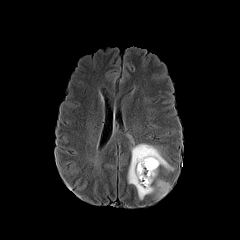
FLAIR magnetic resonance.
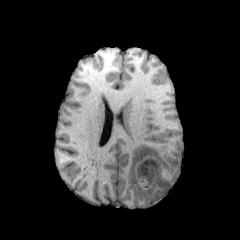
T1-weighted MR.
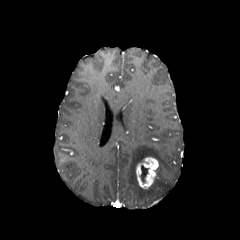
Same slice, post-contrast T1-weighted MRI.
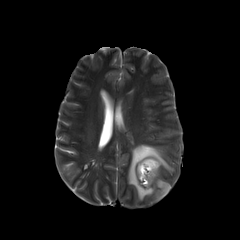
T2-weighted magnetic resonance.
Brain.
Edema: bounding box [127, 143, 173, 199].
Enhancing tumor: bounding box [135, 155, 159, 189].
Non-enhancing tumor core: bounding box [141, 166, 147, 180].